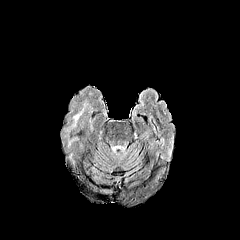
FLAIR MRI.
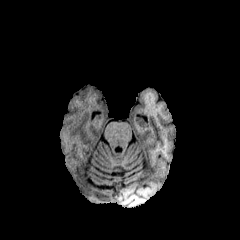
T1-weighted MR image.
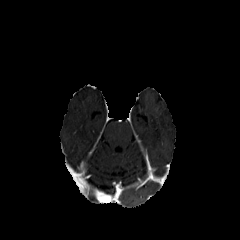
Same slice, post-contrast T1-weighted magnetic resonance.
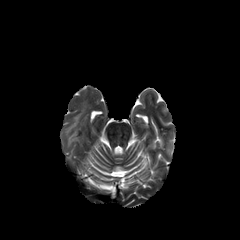
T2-weighted MR.
Brain
Edema at 69 101 88 128.